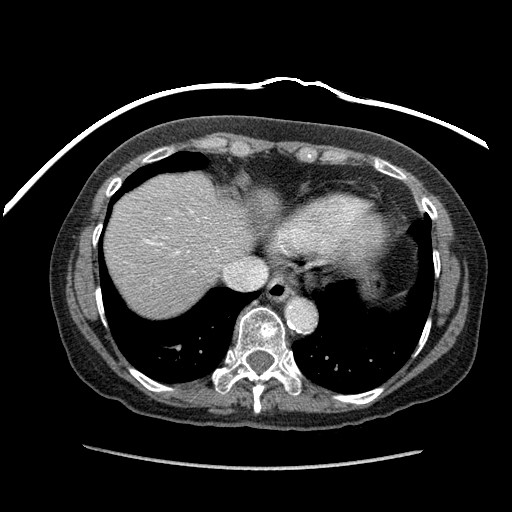

CT image
The liver is located at region(106, 172, 279, 319).